Abdomen; Computed tomography 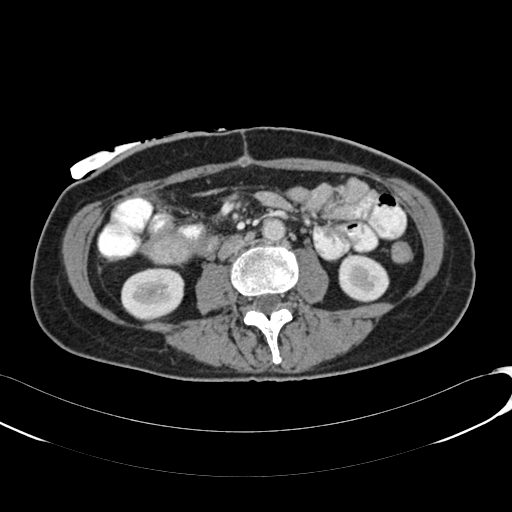 2 kidney regions are located at 122, 269, 182, 318; 340, 256, 387, 300.